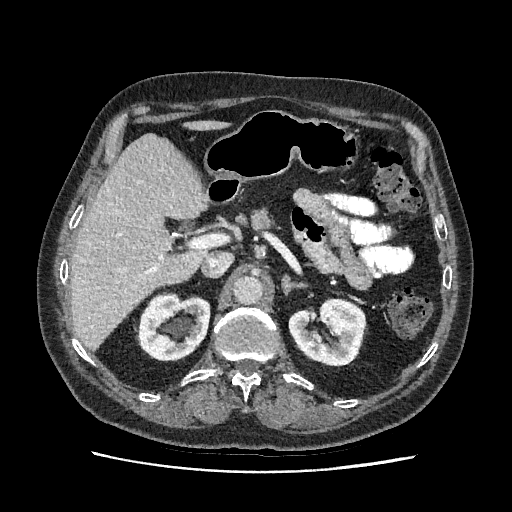

512x512; CT image

<segmentation>
  <kidney><box>289,299,364,365</box>, <box>139,295,209,359</box></kidney>
  <liver><box>71,134,207,349</box>, <box>185,121,229,130</box></liver>
</segmentation>